512x512 | Slice 263 of 407 | CT slice
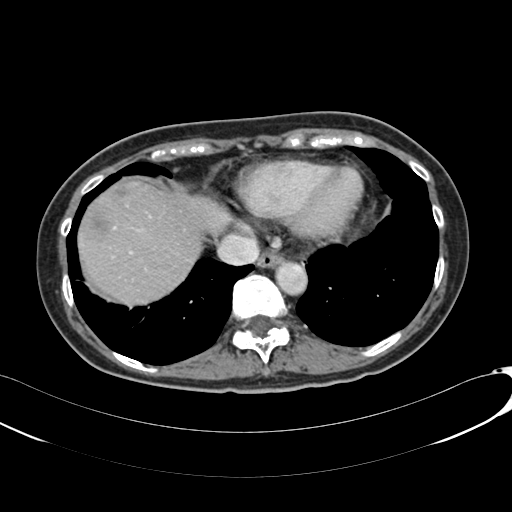 The liver lies within 79:182:229:302. 2 focal liver lesion regions appear at 114:187:126:197, 91:214:109:230.